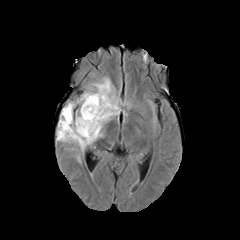
FLAIR magnetic resonance.
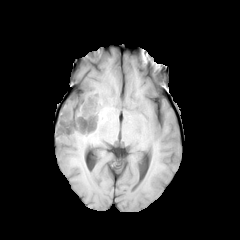
T1-weighted magnetic resonance of the same slice.
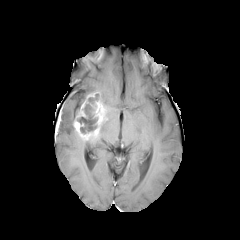
Post-contrast T1-weighted MR image.
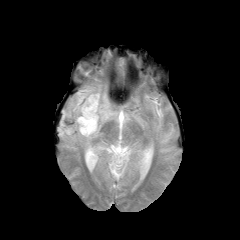
Same slice, T2-weighted MR.
Brain.
The non-enhancing tumor core is bounded by 77,92,99,133. The enhancing tumor is located at 74,93,108,137. The edema is located at 57,76,123,153.